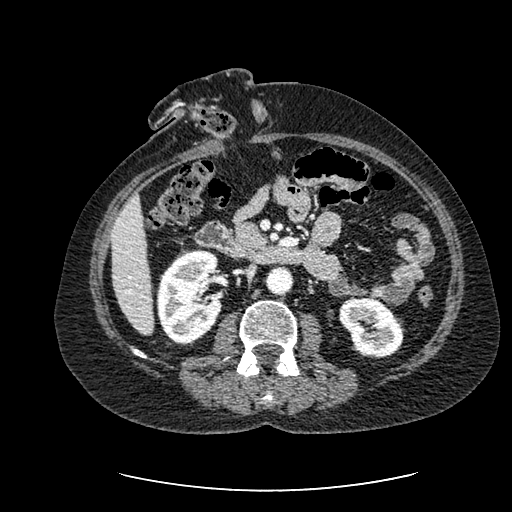
Liver | Computed tomography
kidney: <box>157,251,220,343</box>, <box>340,298,402,356</box> | liver: <box>112,193,153,335</box>